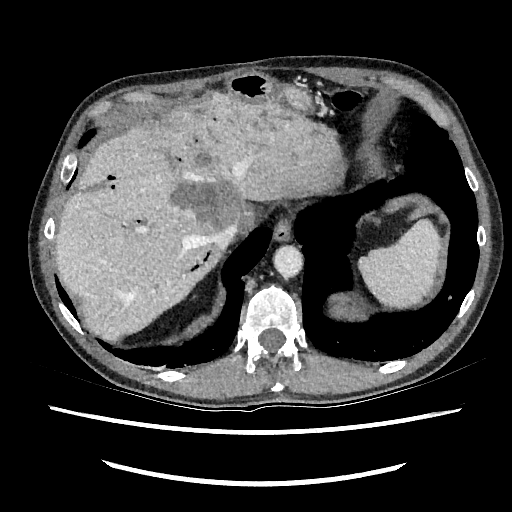 Computed tomography
Focal liver lesion = x1=172 y1=179 x2=253 y2=232, x1=195 y1=154 x2=211 y2=167, x1=162 y1=148 x2=181 y2=169, x1=88 y1=180 x2=104 y2=190.
Liver = x1=56 y1=92 x2=343 y2=338, x1=227 y1=212 x2=239 y2=228.